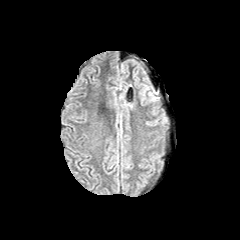
FLAIR MRI.
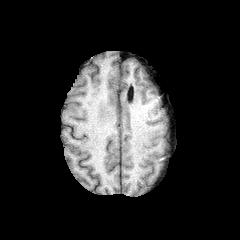
T1-weighted magnetic resonance of the same slice.
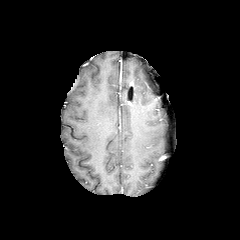
Post-contrast T1-weighted MR.
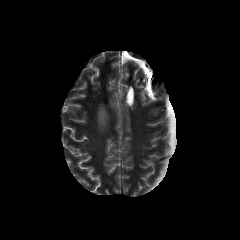
T2-weighted MRI.
Head
Segmented structures:
• edema: left=139, top=83, right=149, bottom=100; left=148, top=90, right=155, bottom=102